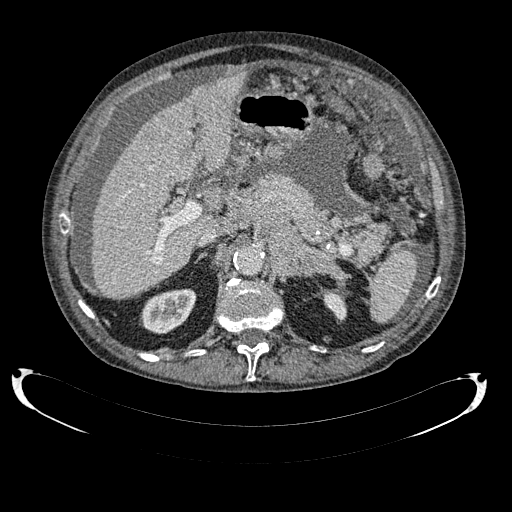 CT slice | 512x512 px | Liver
liver:
  - {"x1": 92, "y1": 71, "x2": 247, "y2": 298}
kidney:
  - {"x1": 324, "y1": 292, "x2": 346, "y2": 319}
  - {"x1": 142, "y1": 289, "x2": 195, "y2": 332}